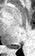

Medial temporal lobe | Magnetic resonance

- posterior hippocampus: (x1=11, y1=44, x2=20, y2=48)